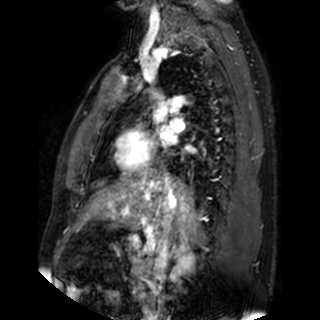

Cardiac | 320x320 | MRI

2 left atrium regions are located at (left=185, top=145, right=194, bottom=151), (left=162, top=128, right=175, bottom=141).